Slice 232 of 689 | CT
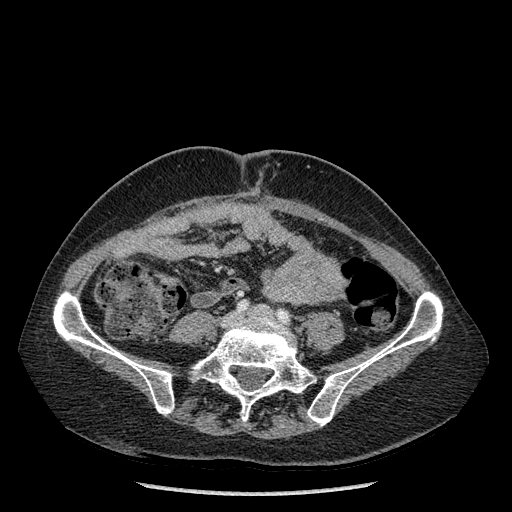
3 bone regions are located at (x1=53, y1=291, x2=174, y2=415), (x1=307, y1=291, x2=442, y2=426), (x1=191, y1=315, x2=316, y2=421).